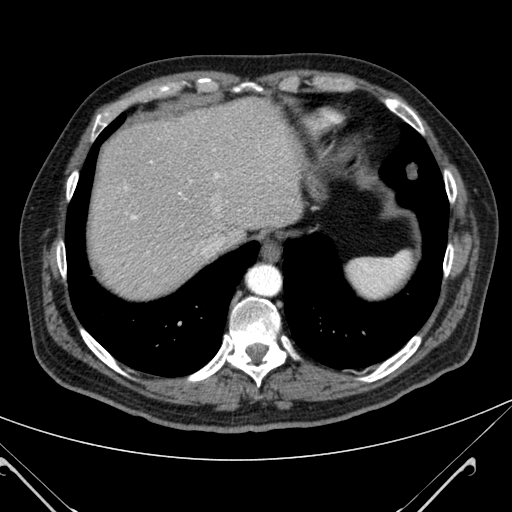
CT

Liver: bounding box 88,97,301,299.